Slice index 28 | CT | Field of view 363 mm wide, 5.00 mm slice spacing | Image size 512x512

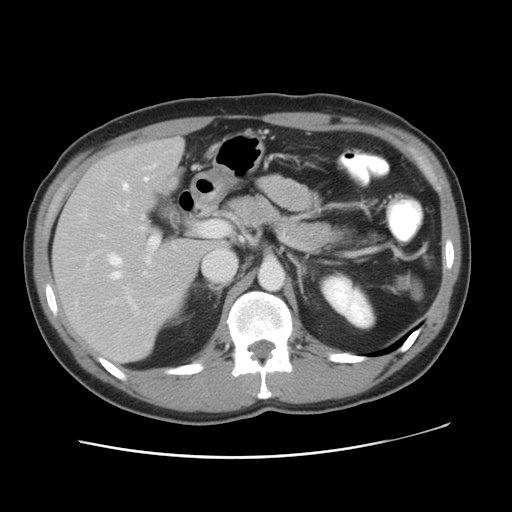
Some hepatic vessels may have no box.
Hepatic vessel: bounding box (left=107, top=252, right=123, bottom=279), (left=144, top=235, right=158, bottom=264), (left=122, top=182, right=129, bottom=191), (left=80, top=210, right=87, bottom=217), (left=143, top=271, right=146, bottom=274), (left=146, top=163, right=156, bottom=167), (left=126, top=289, right=137, bottom=308), (left=144, top=176, right=147, bottom=179), (left=138, top=225, right=144, bottom=230).